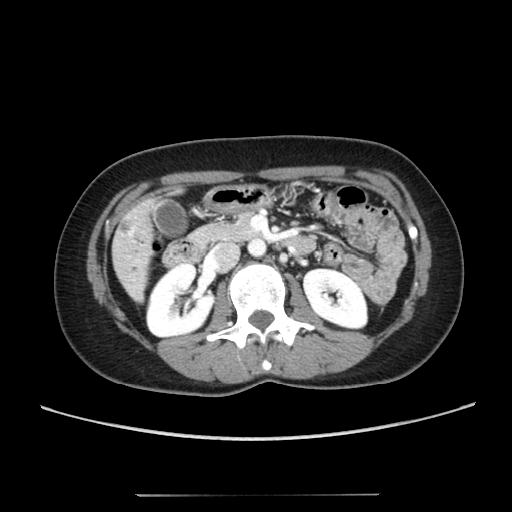 CT slice; Liver
<segmentation>
  <kidney>(304,269,366,327), (147,264,213,336)</kidney>
  <liver>(165,189,184,196), (111,195,162,302)</liver>
  <liver_lesion>(118,219,133,233)</liver_lesion>
</segmentation>